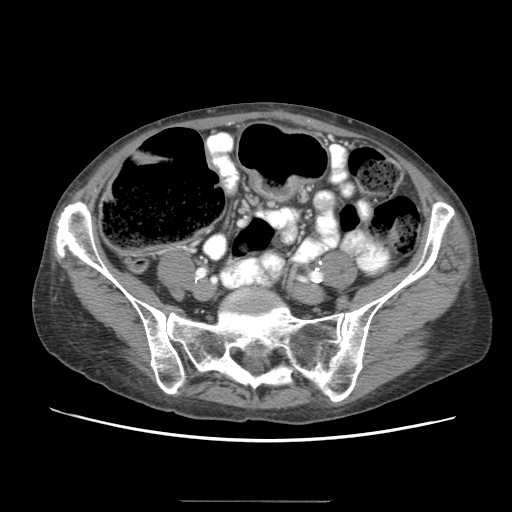

Computed tomography

colon_tumor:
  - [246,169,309,200]